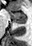
Hippocampus | Magnetic resonance

Anterior hippocampus: 9,11,25,19.
Posterior hippocampus: 13,20,26,23.